240x240.
FLAIR MR.
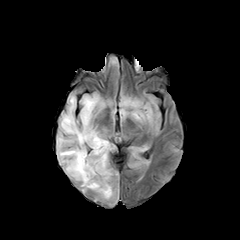
T1-weighted magnetic resonance.
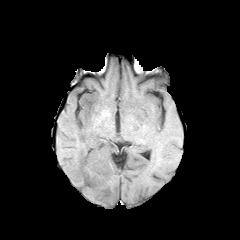
Post-contrast T1-weighted MRI.
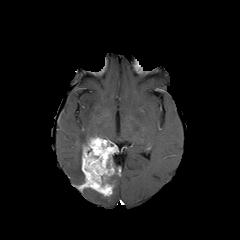
T2-weighted MR.
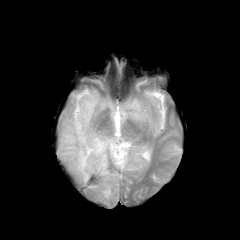
non-enhancing_tumor_core:
  - region(106, 170, 119, 185)
  - region(82, 132, 106, 145)
enhancing_tumor:
  - region(82, 136, 116, 196)
edema:
  - region(133, 147, 142, 159)
  - region(57, 92, 107, 191)
  - region(120, 96, 152, 122)